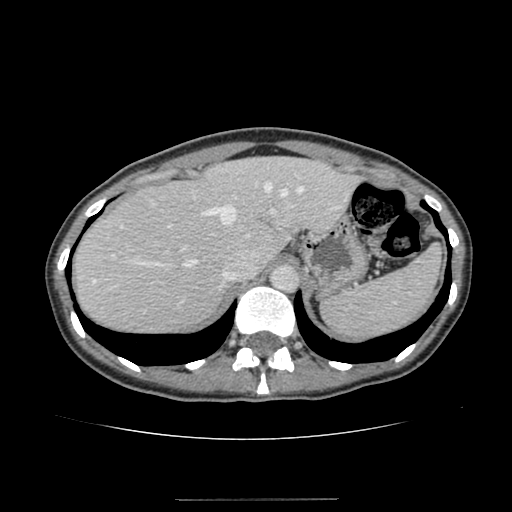

CT scan slice
<segmentation>
  <liver>region(74, 157, 360, 334)</liver>
</segmentation>